Medial temporal lobe; 35x49; MR 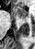 Segmented structures:
* anterior hippocampus: [12,7,27,18]